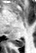
Medial temporal lobe, MRI
posterior hippocampus: 14 39 23 47